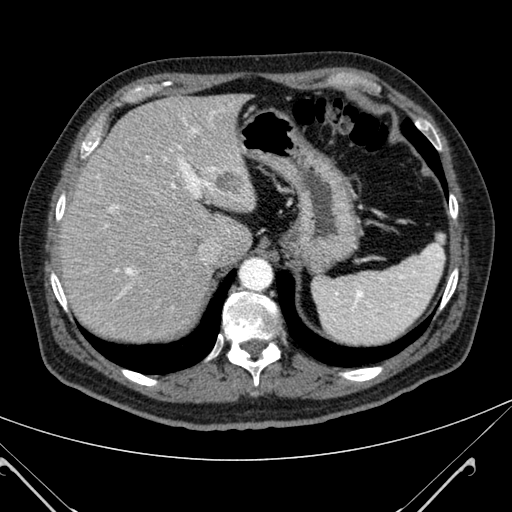

CT slice
hepatic lesion: 215,172,244,193 | liver: 60,91,255,342